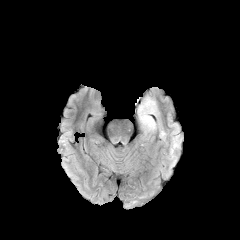
FLAIR MRI.
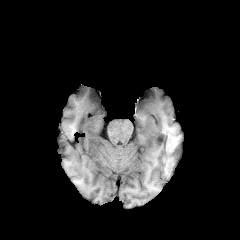
T1-weighted magnetic resonance.
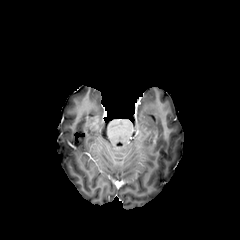
Post-contrast T1-weighted MRI of the same slice.
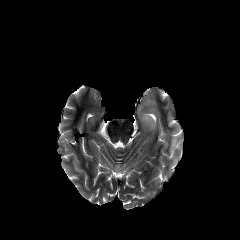
T2-weighted MRI.
Head. 240x240.
* edema: 137, 96, 159, 133